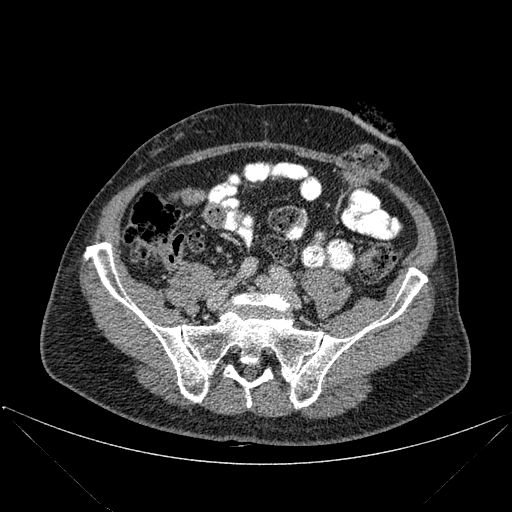

512x512 | CT scan slice
2 bone regions appear at [84,242,427,408], [224,365,272,407].